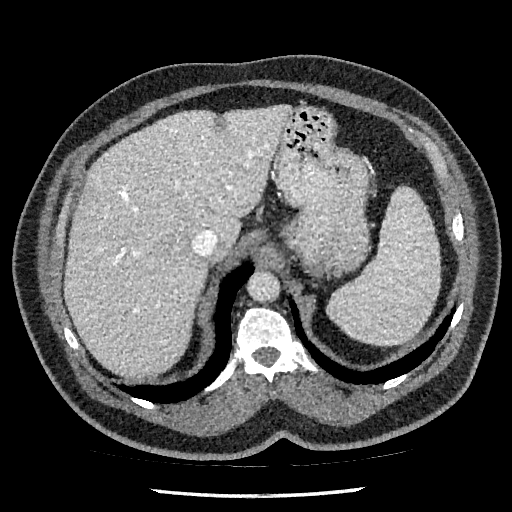

CT slice; 512x512 px
<segmentation>
  <hepatic_lesion><bbox>214, 117, 228, 131</bbox></hepatic_lesion>
  <liver><bbox>64, 106, 290, 376</bbox></liver>
</segmentation>